CT image. Slice 58 of 104. Abdomen.
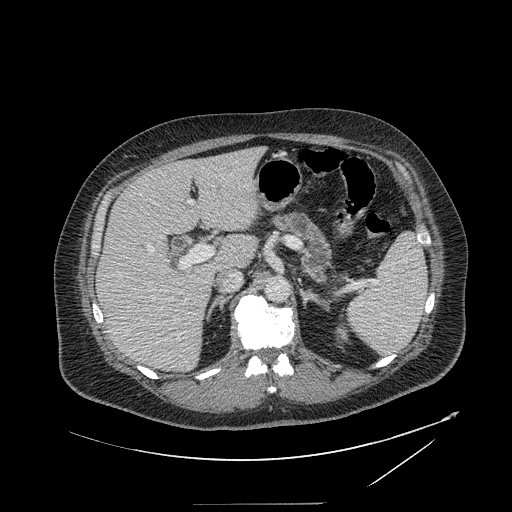 Findings:
* pancreas: box(271, 213, 330, 281)